Field of view 240 mm wide, 1.00 mm slice spacing | Brain | Slice 36 of 155
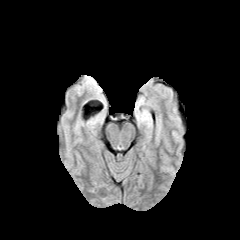
FLAIR magnetic resonance.
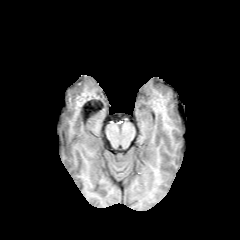
T1-weighted MRI of the same slice.
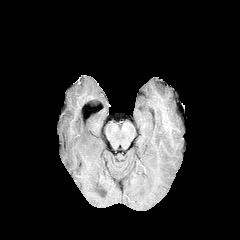
Post-contrast T1-weighted MR image.
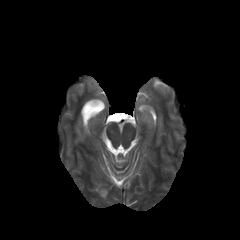
T2-weighted MRI of the same slice.
The edema lies within rect(136, 95, 145, 105).